Field of view 240 mm wide, 1.00 mm slice spacing
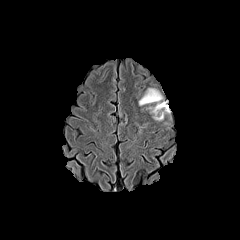
FLAIR MR image.
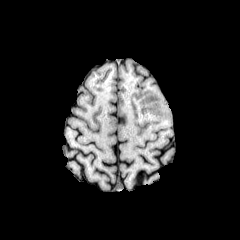
T1-weighted magnetic resonance.
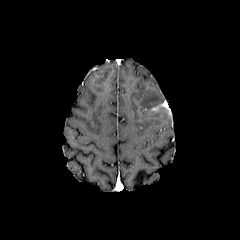
Post-contrast T1-weighted MR image.
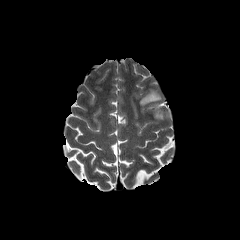
T2-weighted MR image.
enhancing_tumor:
  - 150, 102, 169, 115
edema:
  - 139, 88, 162, 105